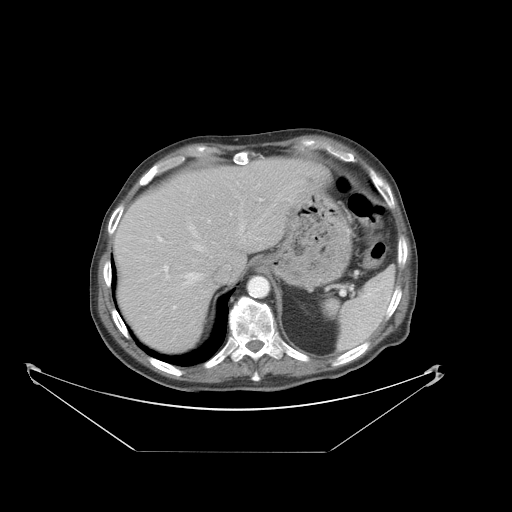 CT image, 512x512 px, Abdomen
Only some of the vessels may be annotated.
Annotated regions:
- hepatic vessel: 260 199 262 201, 228 265 230 269, 174 306 176 308, 156 234 166 242, 188 222 198 237, 190 242 211 257, 164 266 168 271, 241 227 243 230, 184 273 200 284, 208 220 210 222, 204 274 205 276